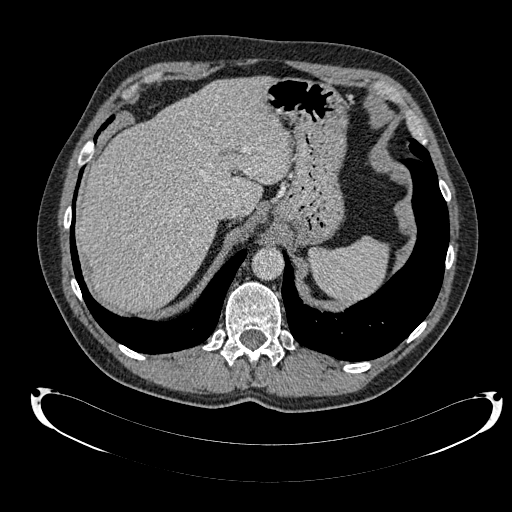

Computed tomography
{
  "liver": [
    "left=79, top=77, right=291, bottom=311"
  ]
}